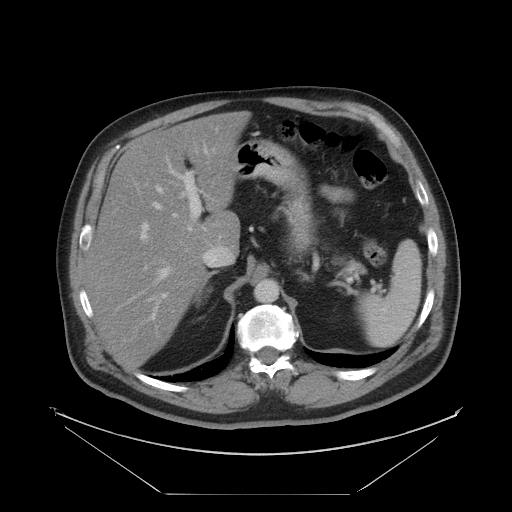

512x512, CT slice
Segmented structures:
- pancreas: bbox=[314, 232, 349, 264]